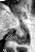
35x52 px. Hippocampus. Magnetic resonance. The posterior hippocampus is located at 11 30 26 44.